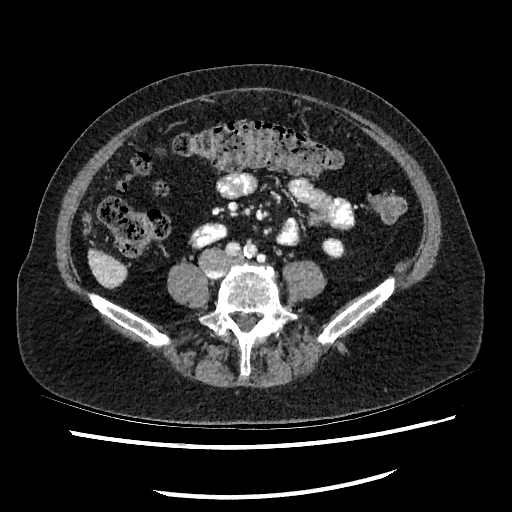

CT slice

Liver: bounding box [x1=88, y1=250, x2=125, y2=286].
Kidney: bounding box [x1=324, y1=240, x2=342, y2=255].